CT slice | Chest | Field of view 400 mm wide, 2.50 mm slice spacing 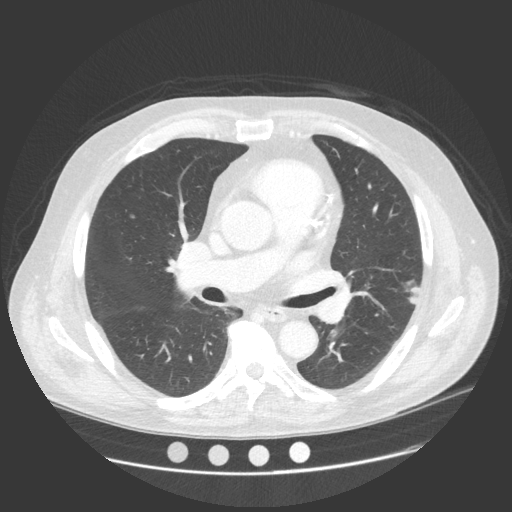 <segmentation>
  <lung_tumor>(x1=397, y1=279, x2=420, y2=304)</lung_tumor>
</segmentation>